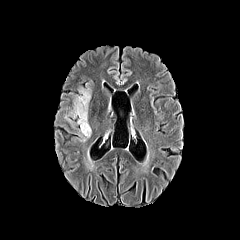
FLAIR magnetic resonance.
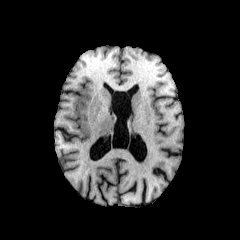
T1-weighted magnetic resonance.
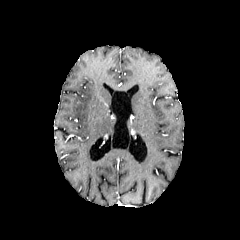
Post-contrast T1-weighted MR.
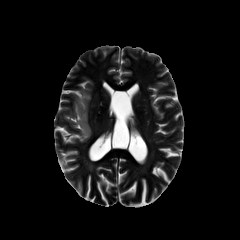
T2-weighted magnetic resonance.
Head | Image size 240x240
<segmentation>
  <edema>region(62, 83, 91, 141)</edema>
</segmentation>